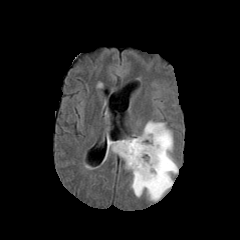
FLAIR MR.
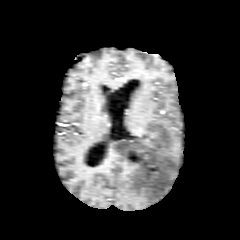
T1-weighted MR image of the same slice.
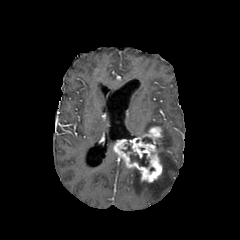
Post-contrast T1-weighted MR.
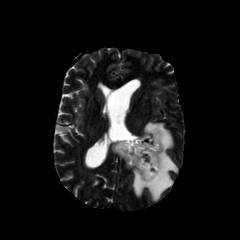
T2-weighted MRI of the same slice.
Non-enhancing tumor core: bounding box {"x1": 130, "y1": 154, "x2": 148, "y2": 166}, {"x1": 142, "y1": 137, "x2": 152, "y2": 143}.
Enhancing tumor: bounding box {"x1": 113, "y1": 125, "x2": 164, "y2": 182}.
Edema: bounding box {"x1": 127, "y1": 121, "x2": 178, "y2": 201}, {"x1": 107, "y1": 136, "x2": 114, "y2": 152}.